FLAIR MRI.
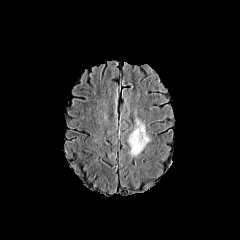
T1-weighted MR image.
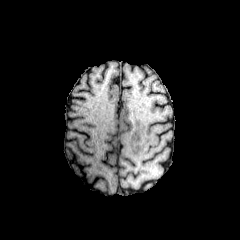
Post-contrast T1-weighted MRI.
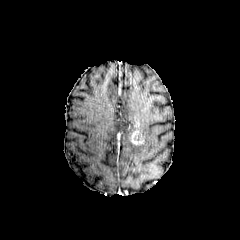
T2-weighted MRI.
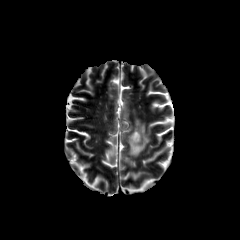
240x240 px. Brain.
Enhancing tumor at <box>129,130,144,145</box>.
Edema at <box>129,119,149,150</box>.
Non-enhancing tumor core at <box>130,141,140,152</box>.